Slice 38 of 107, CT scan slice, Image size 512x512, Abdomen 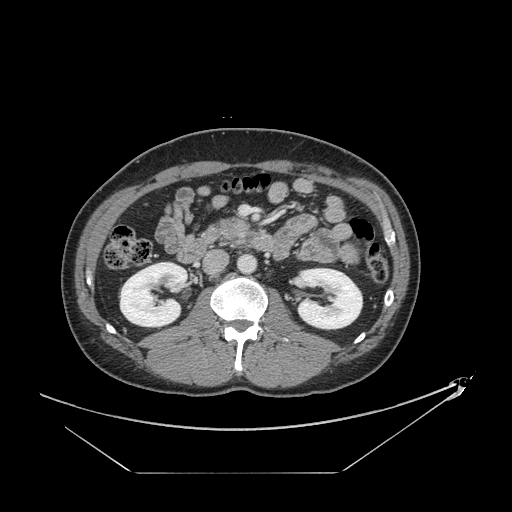

<segmentation>
  <pancreas>box(204, 218, 252, 240)</pancreas>
</segmentation>